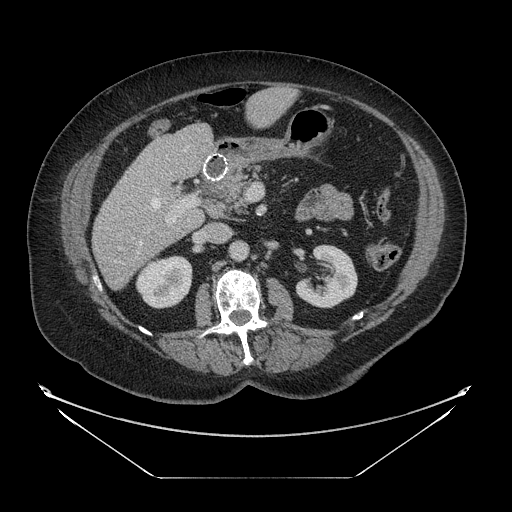

512x512 | Abdomen | CT image

Pancreas at (x1=200, y1=167, x2=250, y2=209).